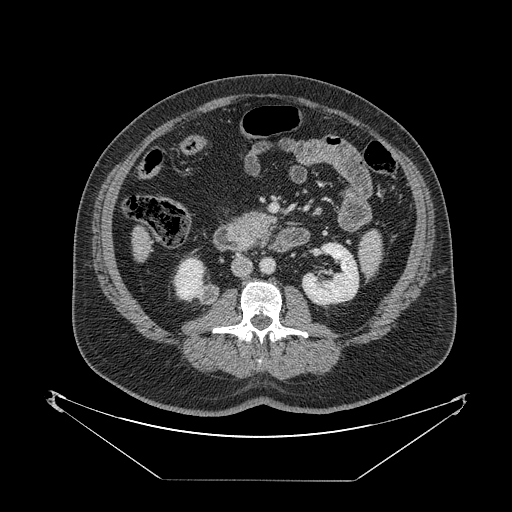

CT. Abdomen. pancreas: <bbox>233, 217, 271, 246</bbox> | pancreatic tumor: <bbox>238, 214, 268, 234</bbox>